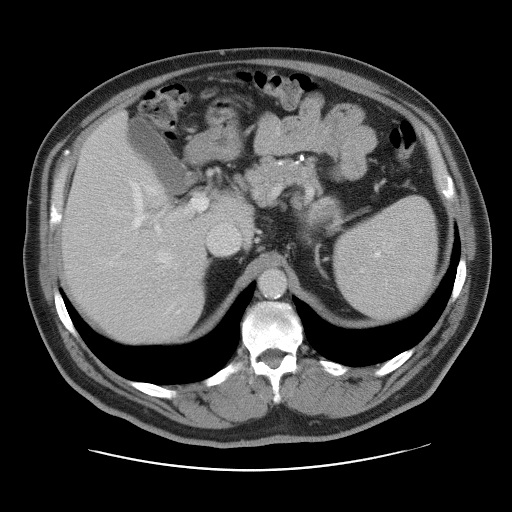

CT image, Image size 512x512, Abdomen

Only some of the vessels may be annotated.
Hepatic vessel: [124, 181, 160, 231], [155, 224, 161, 232], [111, 211, 113, 212], [237, 217, 241, 220], [208, 227, 239, 252], [184, 196, 207, 213], [158, 252, 170, 266].